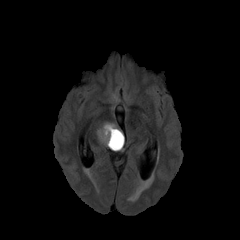
FLAIR MR.
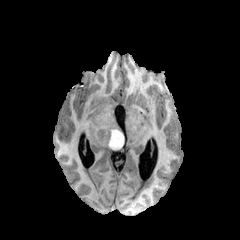
Same slice, T1-weighted magnetic resonance.
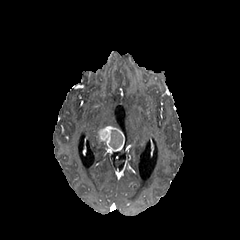
Post-contrast T1-weighted MRI.
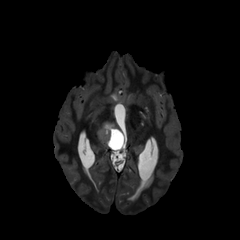
T2-weighted magnetic resonance.
Brain
Non-enhancing tumor core = {"x1": 108, "y1": 130, "x2": 123, "y2": 149}.
Edema = {"x1": 97, "y1": 121, "x2": 120, "y2": 131}.
Enhancing tumor = {"x1": 97, "y1": 126, "x2": 124, "y2": 151}.